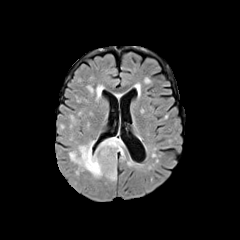
FLAIR MR.
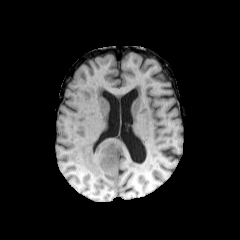
Same slice, T1-weighted MR.
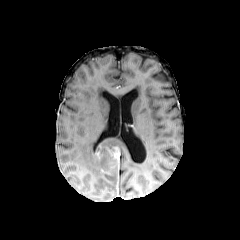
Post-contrast T1-weighted MR.
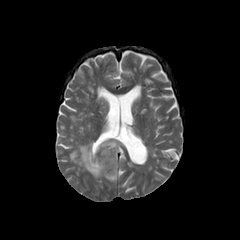
Same slice, T2-weighted MR image.
Head
Non-enhancing tumor core — [x1=98, y1=144, x2=119, y2=170].
Edema — [x1=69, y1=140, x2=116, y2=180], [x1=100, y1=136, x2=125, y2=159].
Enhancing tumor — [x1=101, y1=147, x2=120, y2=174].